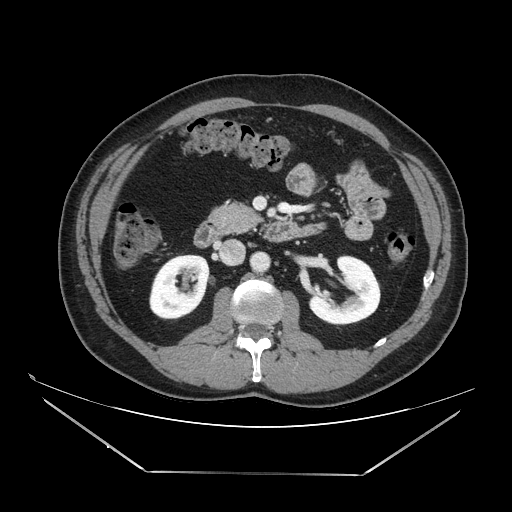
512x512 px, CT image
- pancreas: x1=210 y1=202 x2=261 y2=234